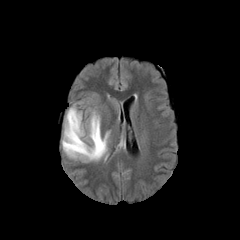
FLAIR MR image.
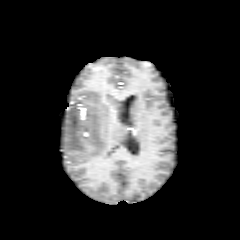
Same slice, T1-weighted magnetic resonance.
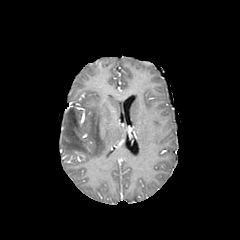
Post-contrast T1-weighted MR image of the same slice.
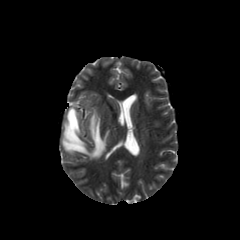
Same slice, T2-weighted MR.
Brain
<segmentation>
  <edema>bbox=[62, 108, 108, 159]</edema>
</segmentation>